Brain
FLAIR MR.
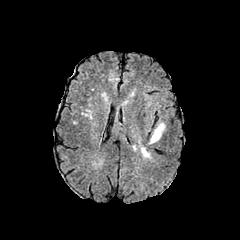
T1-weighted MRI.
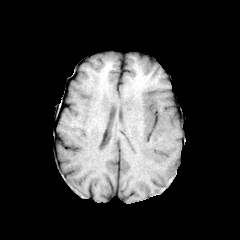
Post-contrast T1-weighted MR.
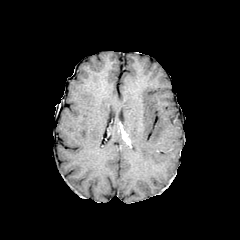
T2-weighted MRI.
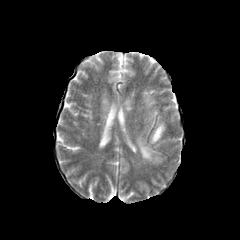
edema:
  - x1=131, y1=123, x2=165, y2=165